Head
FLAIR MRI.
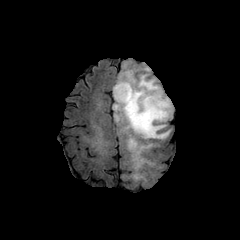
T1-weighted magnetic resonance.
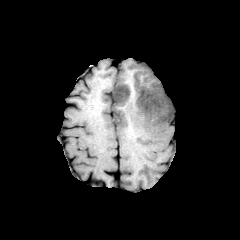
Post-contrast T1-weighted MRI.
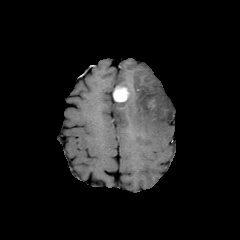
T2-weighted magnetic resonance.
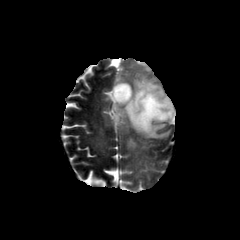
<segmentation>
  <enhancing_tumor>region(113, 84, 129, 101)</enhancing_tumor>
  <edema>region(112, 62, 174, 119); region(113, 93, 170, 157)</edema>
  <non-enhancing_tumor_core>region(114, 100, 125, 123); region(116, 78, 171, 119)</non-enhancing_tumor_core>
</segmentation>